Head. Slice 74 of 155. 240x240 px.
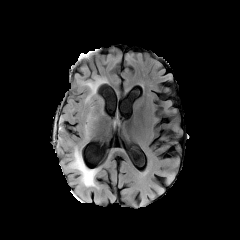
FLAIR MR image.
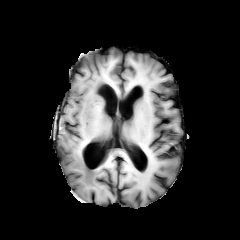
T1-weighted MR.
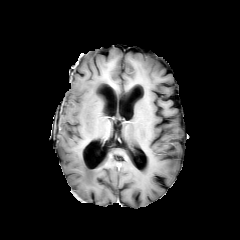
Same slice, post-contrast T1-weighted MRI.
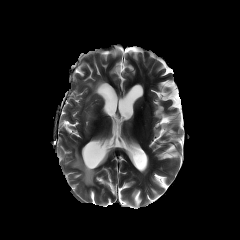
T2-weighted MR image.
Edema at (left=85, top=78, right=102, bottom=96), (left=59, top=116, right=63, bottom=131), (left=63, top=147, right=98, bottom=186), (left=57, top=136, right=65, bottom=153).